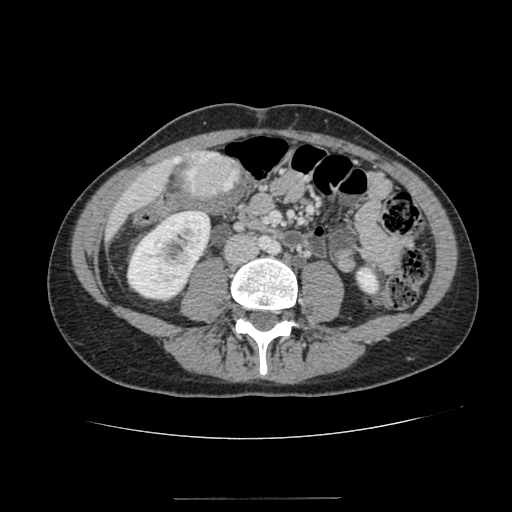

CT scan slice | 512x512
Segmented structures:
* liver: 104:152:195:240
* kidney: 358:268:376:292, 128:211:209:297
* hepatic lesion: 187:151:241:196